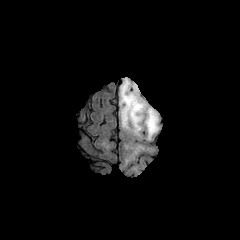
FLAIR magnetic resonance.
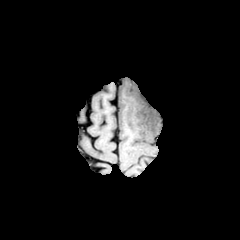
T1-weighted MR.
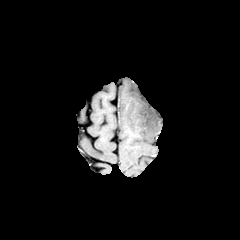
Post-contrast T1-weighted magnetic resonance.
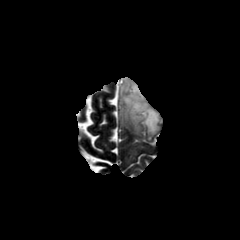
Same slice, T2-weighted MRI.
The non-enhancing tumor core lies within (left=125, top=84, right=145, bottom=125). The edema appears at (left=118, top=77, right=160, bottom=139).